Slice 90/155.
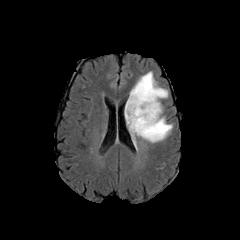
FLAIR MR image.
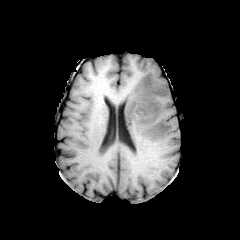
T1-weighted MR.
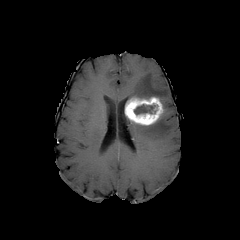
Post-contrast T1-weighted MR image of the same slice.
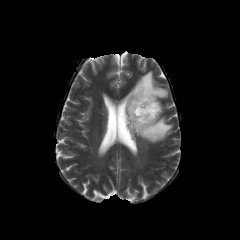
T2-weighted magnetic resonance.
{"enhancing_tumor": ["(124,96,163,125)"], "non-enhancing_tumor_core": ["(134,105,155,114)"], "edema": ["(126,116,172,149)", "(128,71,168,99)"]}